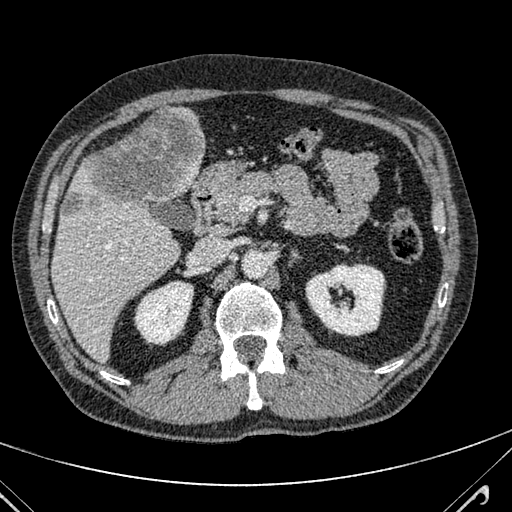
Abdomen, Computed tomography, Image size 512x512
Segmented structures:
* liver: 169, 157, 201, 197; 169, 108, 196, 122; 50, 156, 179, 360
* hepatic lesion: 60, 189, 96, 215; 86, 108, 203, 206